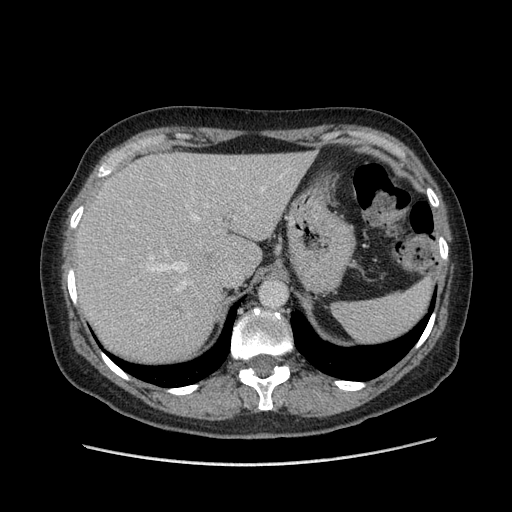 Computed tomography; Liver

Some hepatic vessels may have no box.
hepatic vessel: 176:280:187:290, 193:193:194:196, 146:262:186:271, 127:280:131:284, 149:255:153:259, 205:205:206:207, 184:199:200:222